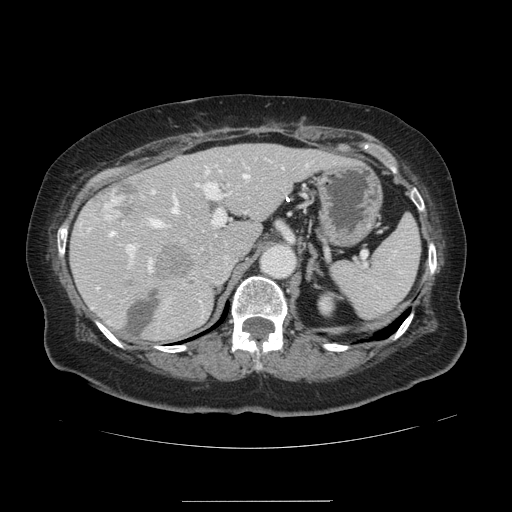
Computed tomography

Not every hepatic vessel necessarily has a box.
3 liver tumor regions appear at [126, 291, 159, 334], [157, 245, 192, 277], [95, 179, 158, 224]. 13 hepatic vessel regions are bounded by [243, 172, 247, 177], [225, 256, 226, 257], [86, 228, 89, 231], [205, 166, 208, 173], [109, 231, 114, 235], [126, 244, 134, 263], [305, 164, 307, 165], [150, 219, 163, 226], [265, 158, 268, 160], [212, 208, 228, 225], [196, 182, 220, 199], [172, 193, 177, 212], [147, 260, 152, 271].